Slice 279/427, CT, 512x512

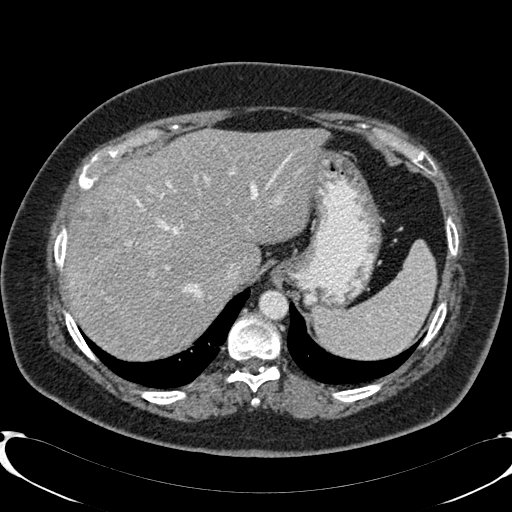 Segmented structures:
* liver: l=66, t=129, r=326, b=359
* focal liver lesion: l=74, t=209, r=115, b=261; l=104, t=249, r=152, b=298